Slice index 396 | 512x512 | Abdomen | CT image
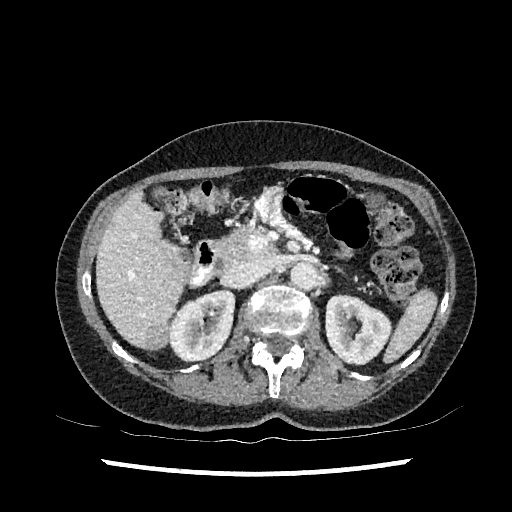

The focal liver lesion is at 146, 328, 165, 347. The liver is at 97, 191, 185, 348. 2 kidney regions appear at 326, 296, 390, 363; 170, 291, 234, 360.